FLAIR MRI.
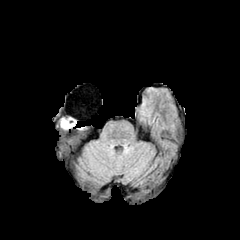
T1-weighted MRI.
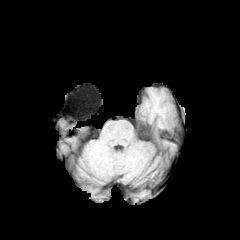
Post-contrast T1-weighted magnetic resonance.
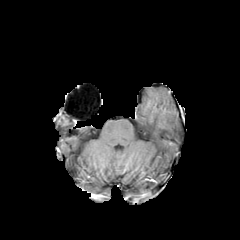
T2-weighted magnetic resonance.
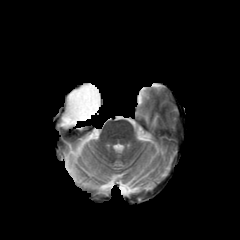
Head; 240x240
Non-enhancing tumor core — (60,116,75,125).